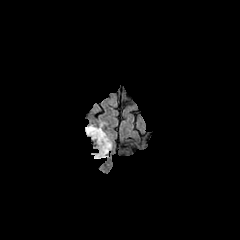
FLAIR magnetic resonance.
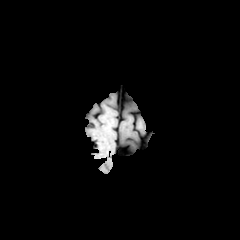
T1-weighted magnetic resonance.
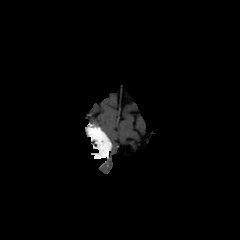
Post-contrast T1-weighted MRI.
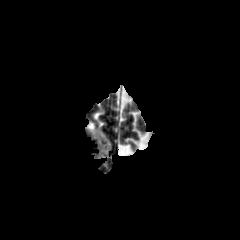
T2-weighted magnetic resonance.
Head
The enhancing tumor lies within left=85, top=124, right=111, bottom=158.